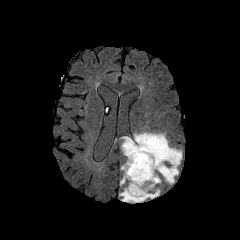
FLAIR MR.
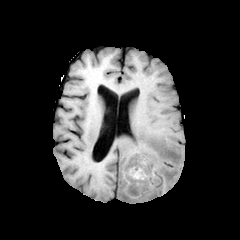
Same slice, T1-weighted MR image.
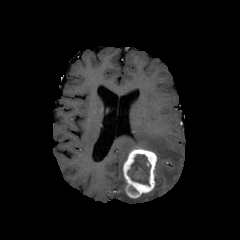
Post-contrast T1-weighted MR of the same slice.
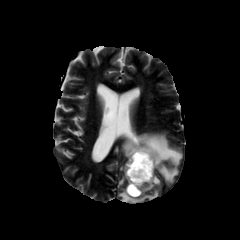
T2-weighted MR image of the same slice.
Brain | 240x240 px
The non-enhancing tumor core appears at (131, 155, 148, 174). 3 edema regions appear at (121, 131, 182, 184), (118, 186, 160, 202), (156, 174, 162, 185). The enhancing tumor lies within (122, 146, 158, 198).